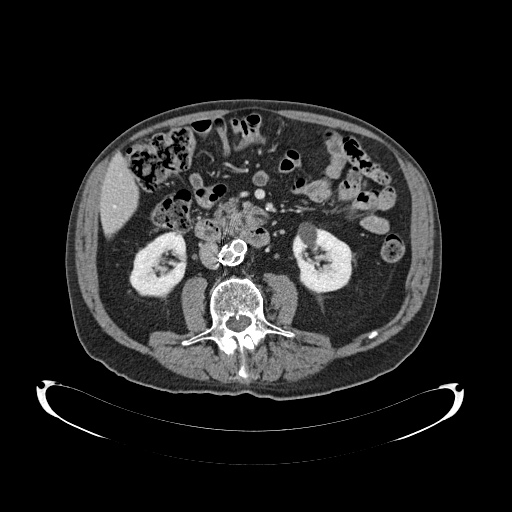
CT slice

The pancreas is bounded by {"x1": 214, "y1": 197, "x2": 244, "y2": 236}.